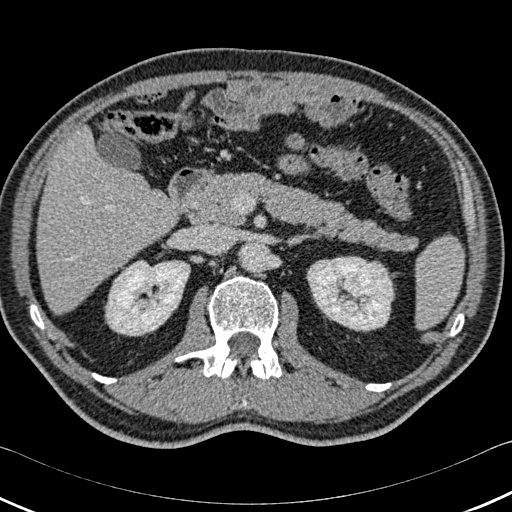 Liver. 512x512 px. CT.
kidney: bbox(106, 261, 189, 335); bbox(308, 257, 393, 329) | bone: bbox(450, 314, 463, 335); bbox(92, 373, 116, 383); bbox(31, 305, 43, 328); bbox(175, 276, 281, 379); bbox(366, 383, 390, 391) | liver: bbox(37, 127, 177, 312)